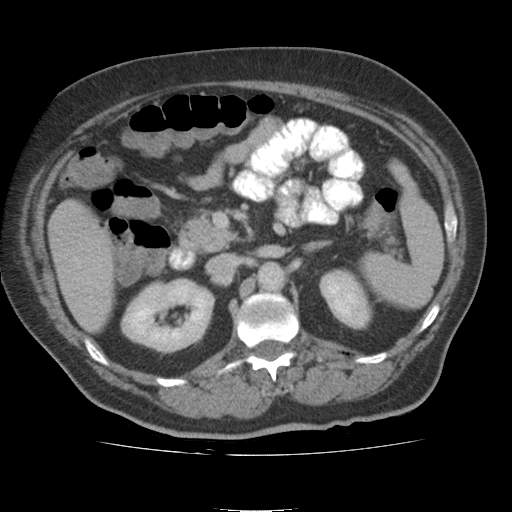 Computed tomography
liver: [49, 208, 112, 333] | kidney: [322, 274, 366, 325], [123, 280, 211, 348]